512x512 px; CT
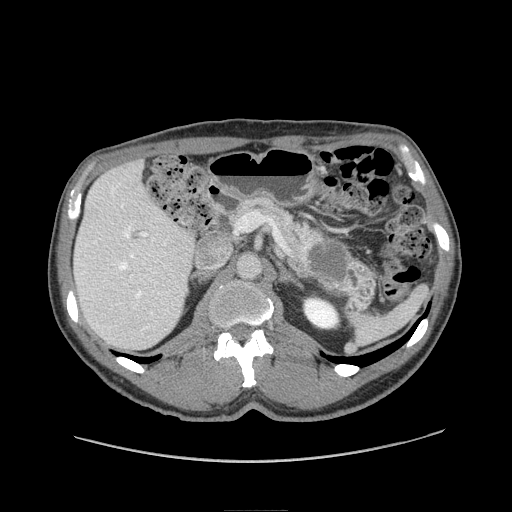
<segmentation>
  <pancreatic_tumor>left=307, top=242, right=347, bottom=282</pancreatic_tumor>
  <pancreas>left=236, top=198, right=360, bottom=287</pancreas>
</segmentation>